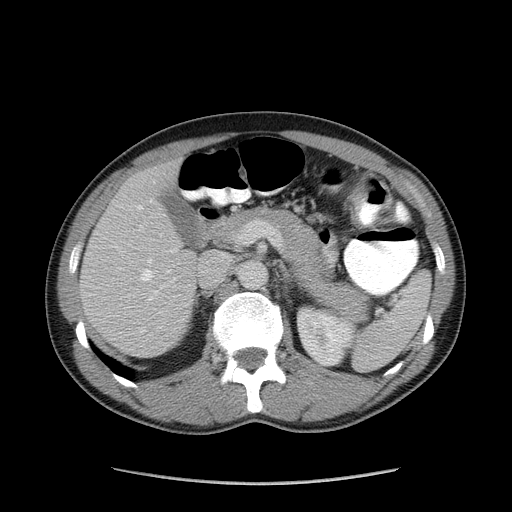 CT scan slice. * colon tumor: bbox=[348, 179, 366, 225]